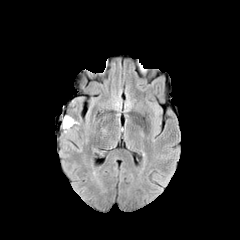
FLAIR MR image.
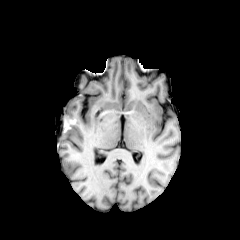
T1-weighted MR image.
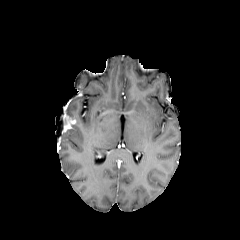
Post-contrast T1-weighted magnetic resonance.
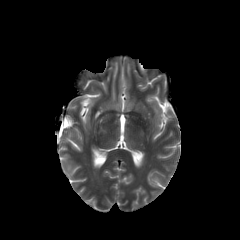
T2-weighted MR.
Brain
The enhancing tumor appears at <bbox>63, 115, 73, 131</bbox>. The edema is bounded by <bbox>62, 116, 78, 139</bbox>.